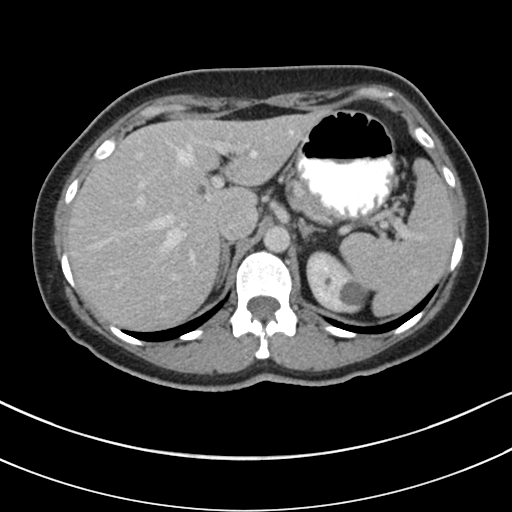
Abdomen; CT scan slice

The pancreas is at <box>294,181,325,215</box>.